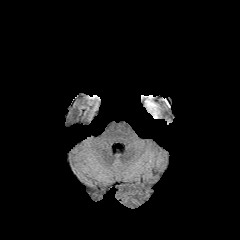
FLAIR MR.
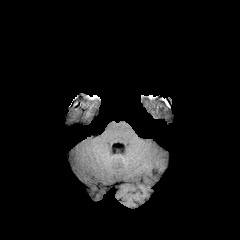
Same slice, T1-weighted MR image.
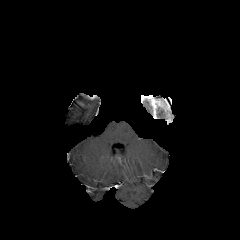
Post-contrast T1-weighted MR of the same slice.
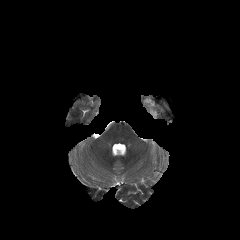
T2-weighted MRI.
240x240.
Non-enhancing tumor core — 145, 96, 162, 115.
Edema — 154, 98, 169, 119.
Enhancing tumor — 144, 98, 157, 117.